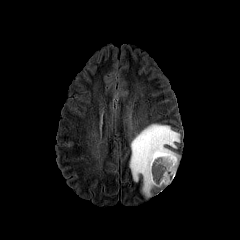
FLAIR magnetic resonance.
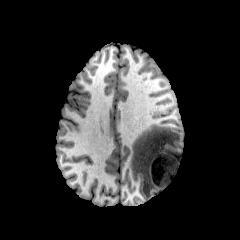
T1-weighted MR of the same slice.
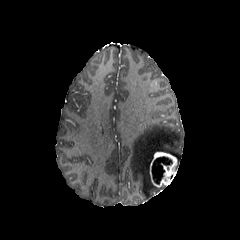
Post-contrast T1-weighted MR.
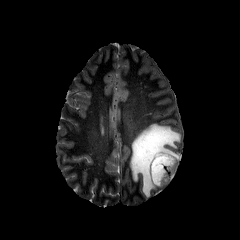
T2-weighted magnetic resonance of the same slice.
240x240
Enhancing tumor: (x1=149, y1=152, x2=177, y2=187).
Edema: (x1=129, y1=124, x2=179, y2=197).
Non-enhancing tumor core: (x1=151, y1=157, x2=172, y2=184), (x1=154, y1=183, x2=165, y2=192).